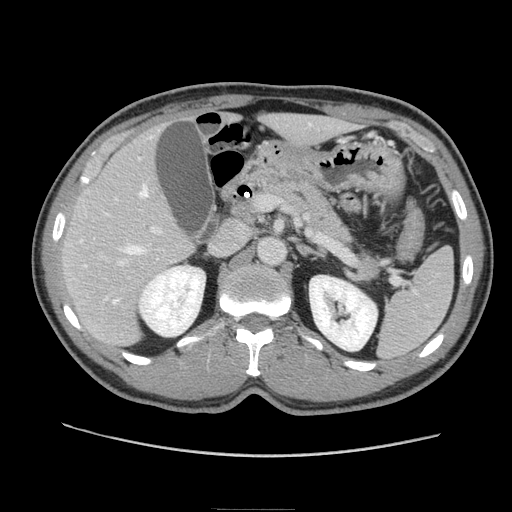 CT image
The pancreas is bounded by x1=265 y1=179 x2=381 y2=282.